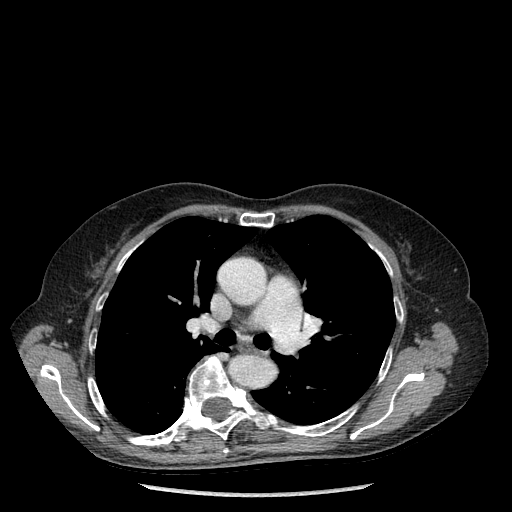 Chest, CT slice
lung:
  - bbox=[95, 216, 256, 434]
  - bbox=[252, 215, 395, 424]
  - bbox=[253, 334, 270, 349]
bone:
  - bbox=[376, 249, 392, 275]
  - bbox=[128, 356, 356, 445]
  - bbox=[394, 297, 403, 321]
  - bbox=[96, 294, 105, 310]
  - bbox=[378, 349, 391, 382]
  - bbox=[240, 212, 274, 227]
  - bbox=[39, 363, 99, 430]
  - bbox=[89, 332, 96, 351]
  - bbox=[88, 377, 106, 416]
  - bbox=[116, 248, 133, 271]
  - bbox=[350, 371, 424, 439]